CT scan slice

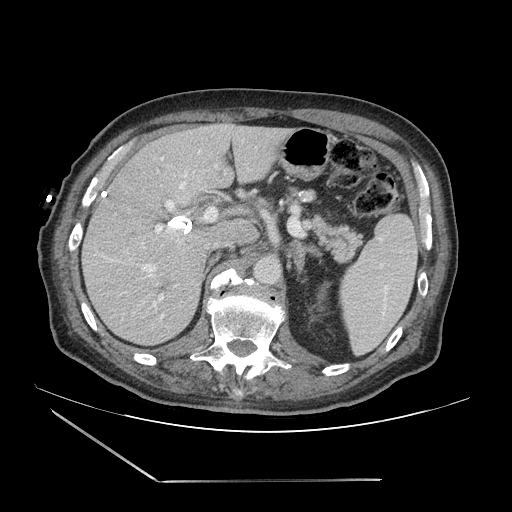 Annotated regions:
- pancreas: <box>313,213,362,263</box>